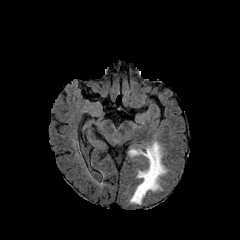
FLAIR MR image.
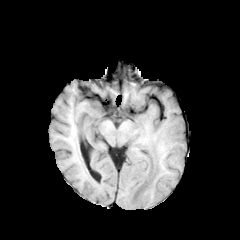
T1-weighted magnetic resonance of the same slice.
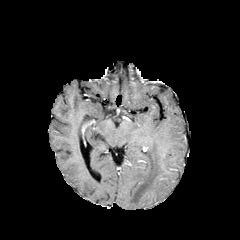
Same slice, post-contrast T1-weighted MR image.
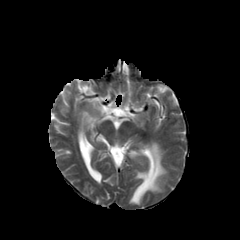
Same slice, T2-weighted magnetic resonance.
Image size 240x240, Brain
edema: (x1=129, y1=141, x2=167, y2=204)